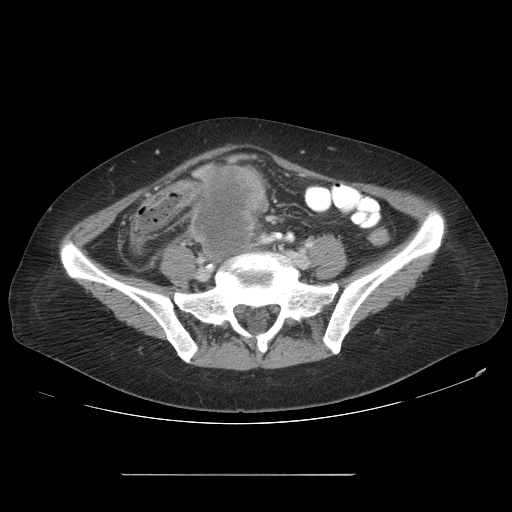 512x512. Computed tomography. The colon tumor is bounded by (190,163,269,261).